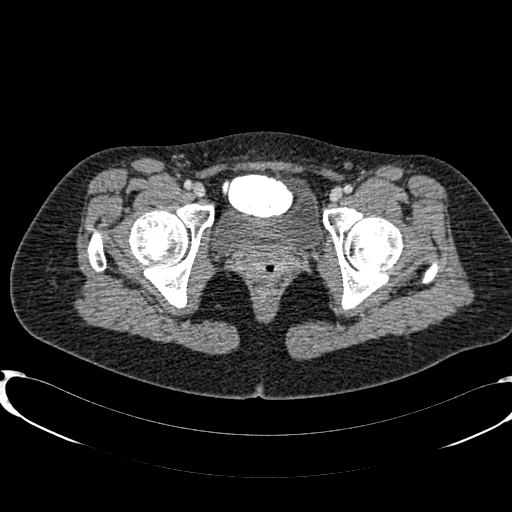
512x512 px. CT slice.

Urinary bladder = (217,188,322,256).